Liver | CT slice
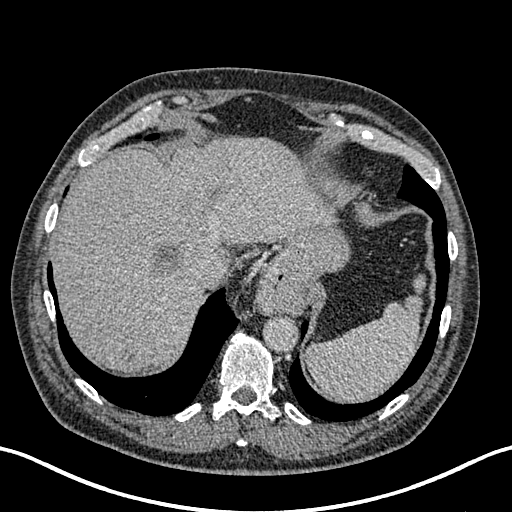
5 hepatic lesion regions are bounded by x1=191 y1=201 x2=209 y2=221, x1=206 y1=185 x2=222 y2=200, x1=179 y1=199 x2=189 y2=211, x1=118 y1=348 x2=135 y2=365, x1=148 y1=241 x2=186 y2=278. The liver is bounded by x1=53 y1=138 x2=331 y2=370.